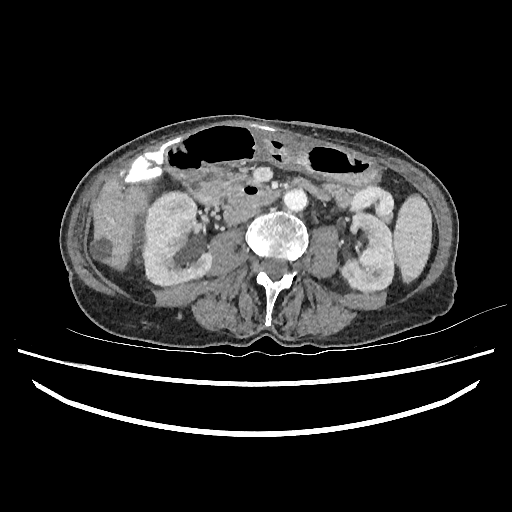 CT scan slice
Liver — left=92, top=178, right=147, bottom=269.
Kidney — left=143, top=192, right=211, bottom=285; left=342, top=213, right=393, bottom=291.
Focal liver lesion — left=91, top=240, right=111, bottom=259; left=133, top=225, right=140, bottom=259.